FLAIR MR image.
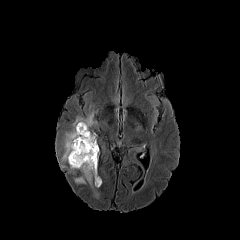
T1-weighted MR image.
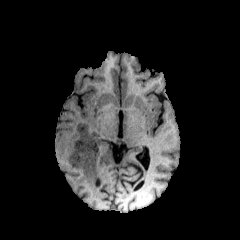
Post-contrast T1-weighted MR image.
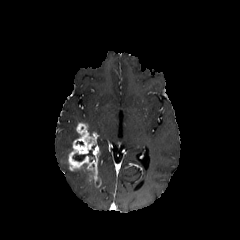
T2-weighted MR image.
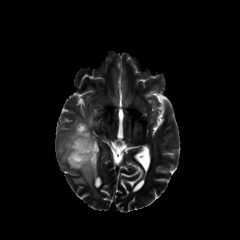
240x240 px, Brain
<segmentation>
  <edema>73:169:93:188, 59:102:98:168</edema>
  <non-enhancing_tumor_core>73:150:93:161</non-enhancing_tumor_core>
  <enhancing_tumor>68:122:101:188</enhancing_tumor>
</segmentation>